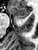
Magnetic resonance.
Anterior hippocampus at box=[9, 6, 29, 19].